Head
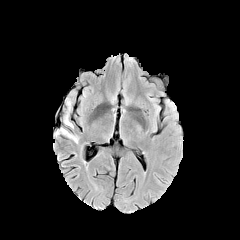
FLAIR MRI.
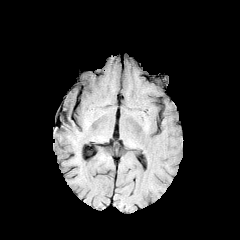
Same slice, T1-weighted MR image.
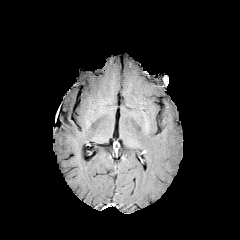
Same slice, post-contrast T1-weighted magnetic resonance.
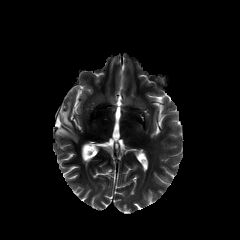
T2-weighted MR of the same slice.
Edema — x1=56, y1=98, x2=77, y2=140.